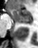
MRI slice | Hippocampus
{"posterior_hippocampus": ["left=20, top=22, right=30, bottom=23"], "anterior_hippocampus": ["left=8, top=9, right=31, bottom=21"]}